Field of view 240x240 mm. Brain. 240x240 px.
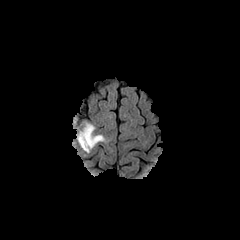
FLAIR MRI.
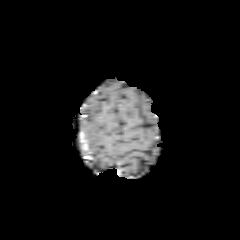
Same slice, T1-weighted MR.
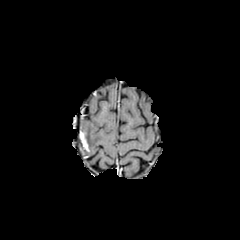
Post-contrast T1-weighted MRI.
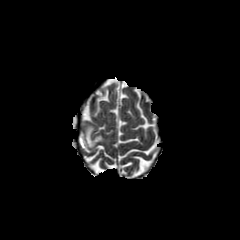
T2-weighted magnetic resonance.
<segmentation>
  <edema><bbox>81, 123, 104, 151</bbox></edema>
  <enhancing_tumor><bbox>80, 132, 89, 151</bbox></enhancing_tumor>
</segmentation>